Field of view 240x240 mm | Slice index 109 | Brain
FLAIR MRI.
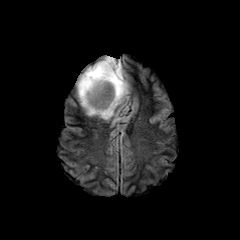
T1-weighted MRI.
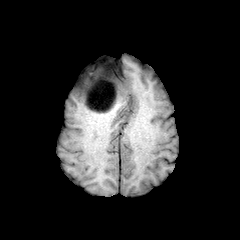
Post-contrast T1-weighted MR.
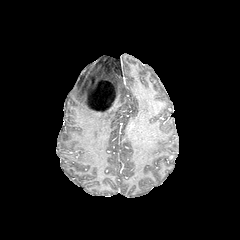
T2-weighted magnetic resonance.
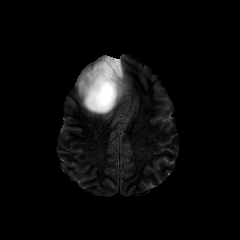
Edema = [76,56,119,119], [116,74,128,105].
Non-enhancing tumor core = [86,59,125,111].